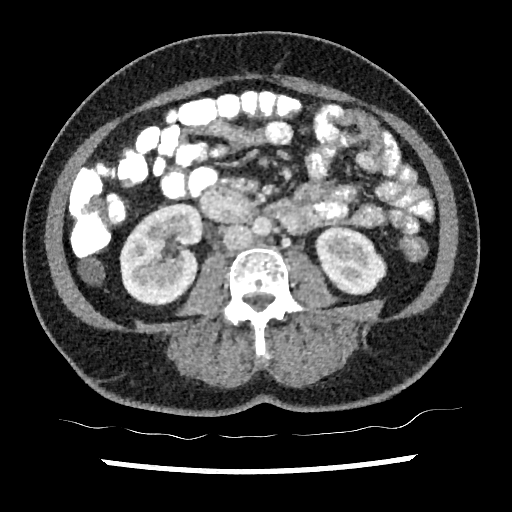
CT | 512x512
2 kidney regions are located at box=[121, 204, 201, 303]; box=[317, 228, 383, 293].